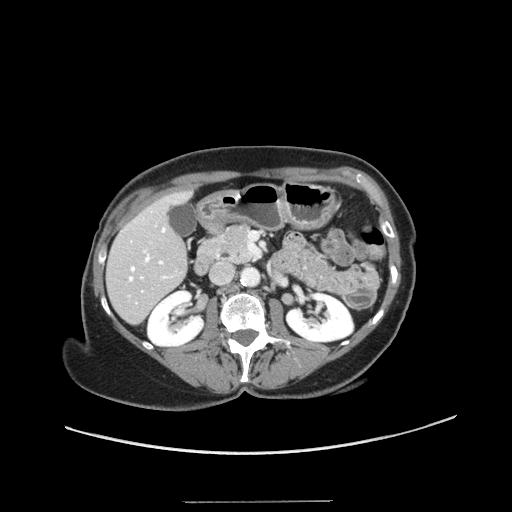

CT image. Abdomen.
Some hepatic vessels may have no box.
Hepatic vessel at box(162, 227, 164, 230); box(130, 277, 132, 279); box(146, 255, 149, 260); box(160, 261, 162, 263); box(132, 267, 134, 269); box(163, 276, 166, 277); box(144, 249, 146, 252).